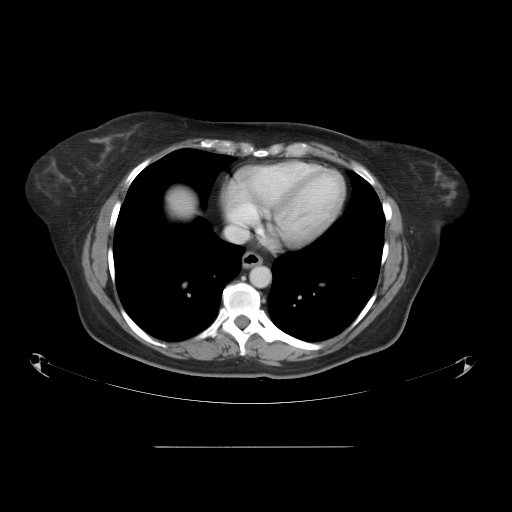 CT scan slice

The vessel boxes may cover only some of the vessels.
Hepatic vessel — {"x1": 226, "y1": 223, "x2": 250, "y2": 241}.